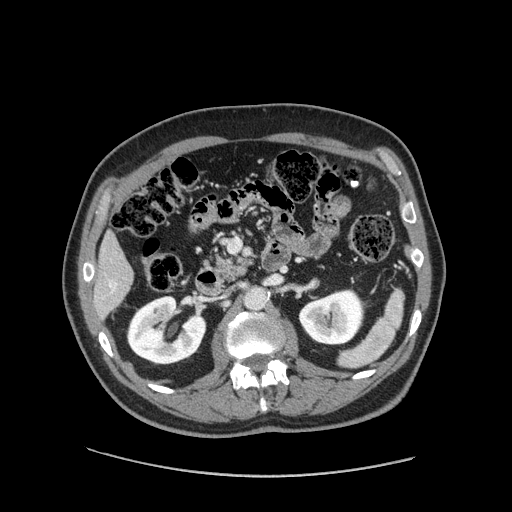

Computed tomography

{"pancreas": ["bbox=[209, 256, 252, 282]"]}